512x512. CT. 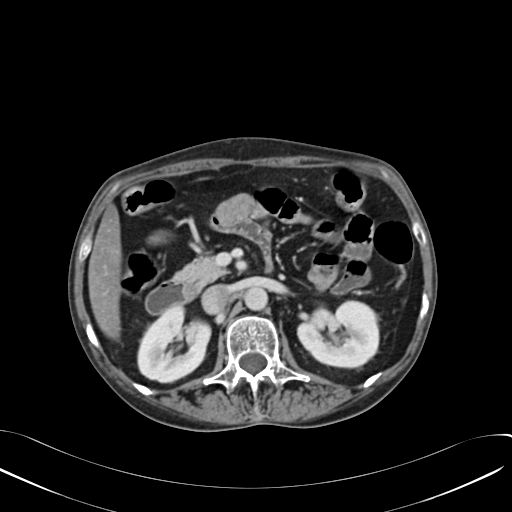
{"kidney": ["(x1=298, y1=302, x2=377, y2=366)", "(x1=139, y1=307, x2=209, y2=381)"], "liver": ["(x1=88, y1=204, x2=120, y2=336)"]}